Slice 108/155.
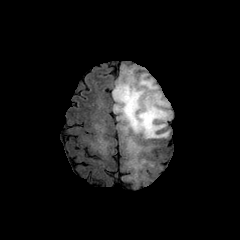
FLAIR MR.
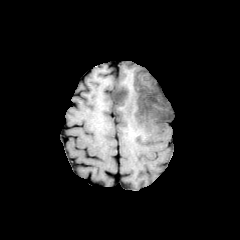
T1-weighted MR image of the same slice.
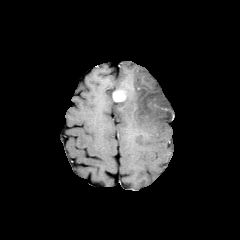
Same slice, post-contrast T1-weighted magnetic resonance.
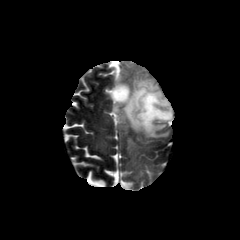
T2-weighted magnetic resonance of the same slice.
2 non-enhancing tumor core regions are located at <box>119,76,171,124</box>, <box>114,102,121,113</box>. The edema is located at <box>112,66,173,151</box>. The enhancing tumor is at <box>113,86,127,101</box>.